Head
FLAIR MRI.
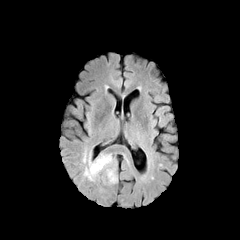
T1-weighted magnetic resonance.
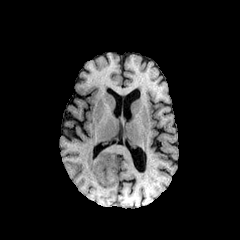
Post-contrast T1-weighted magnetic resonance.
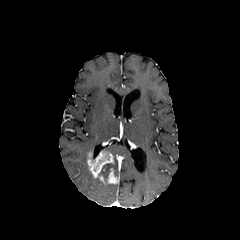
T2-weighted MR.
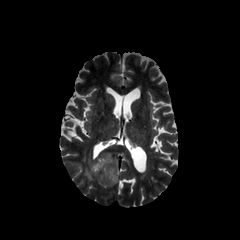
enhancing_tumor:
  - left=106, top=167, right=118, bottom=183
  - left=86, top=151, right=113, bottom=177
edema:
  - left=81, top=148, right=95, bottom=181